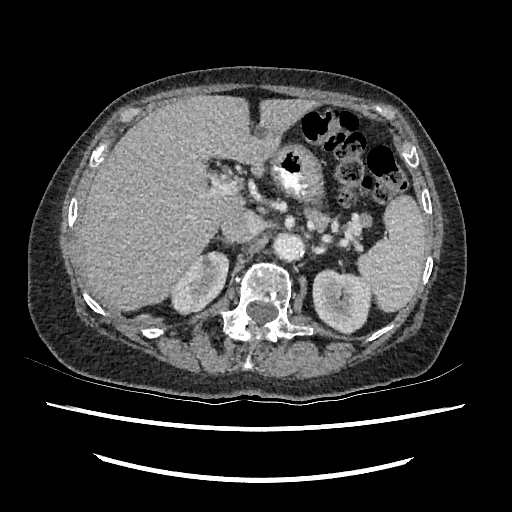
Computed tomography, Abdomen, 512x512 px
Liver — {"x1": 83, "y1": 95, "x2": 319, "y2": 311}.
Focal liver lesion — {"x1": 255, "y1": 125, "x2": 268, "y2": 137}.
Kidney — {"x1": 313, "y1": 270, "x2": 370, "y2": 332}, {"x1": 171, "y1": 252, "x2": 228, "y2": 313}.